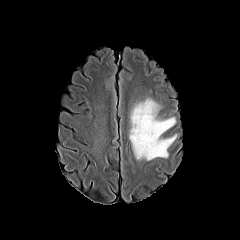
FLAIR MR.
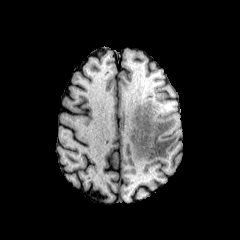
Same slice, T1-weighted magnetic resonance.
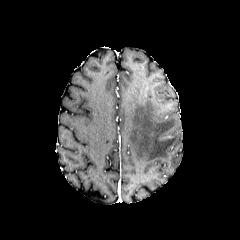
Post-contrast T1-weighted MR image of the same slice.
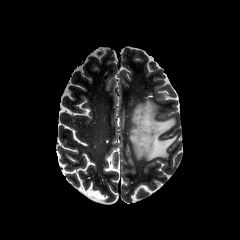
Same slice, T2-weighted MRI.
Image size 240x240
Segmented structures:
* edema: bbox=[129, 99, 176, 161]